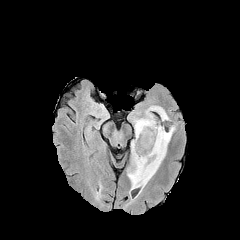
FLAIR magnetic resonance.
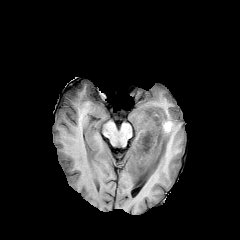
T1-weighted MR image of the same slice.
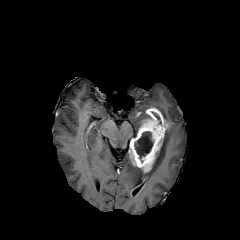
Post-contrast T1-weighted MRI.
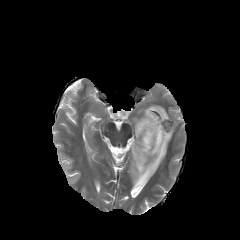
T2-weighted MRI.
Head.
{"edema": ["rect(129, 115, 140, 136)", "rect(148, 105, 170, 120)", "rect(127, 125, 175, 190)"], "non-enhancing_tumor_core": ["rect(151, 111, 162, 126)", "rect(134, 131, 154, 162)", "rect(138, 111, 152, 130)"], "enhancing_tumor": ["rect(129, 108, 168, 172)"]}